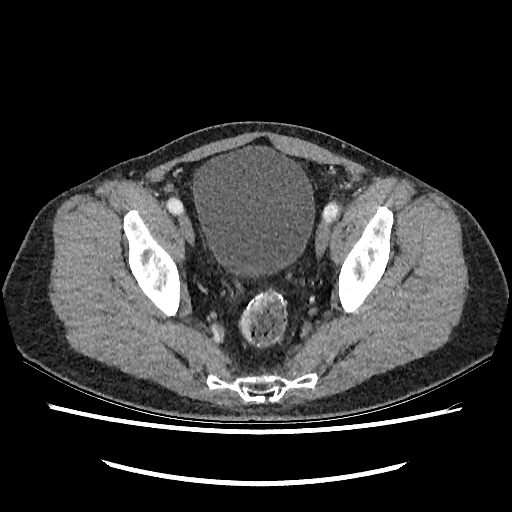
Pelvis; CT slice
urinary bladder: 193, 145, 314, 277